Liver, 512x512, Slice 466/751, CT scan slice, Image width 439 mm

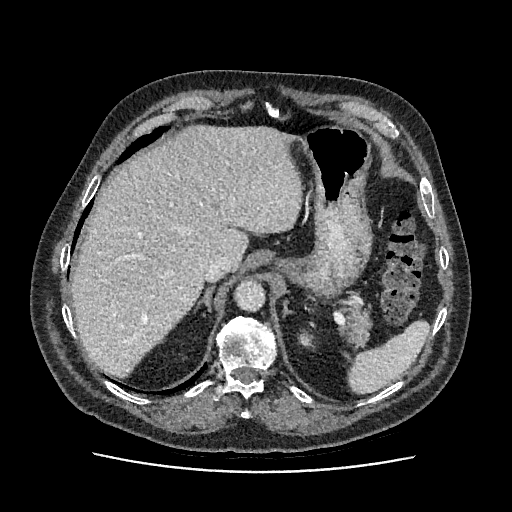
liver:
  - box(72, 126, 300, 377)